512x512, CT image 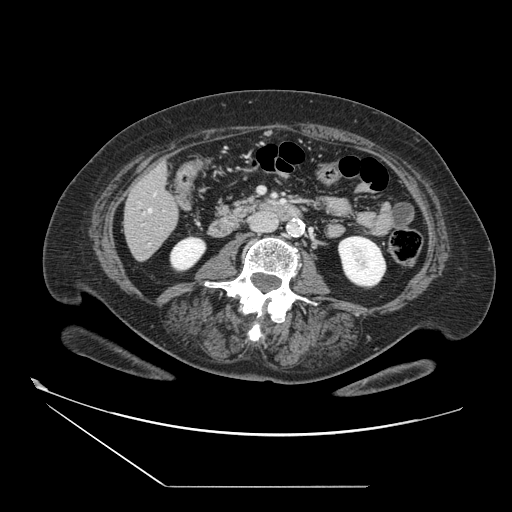

The pancreas is located at region(217, 200, 257, 227).